Brain.
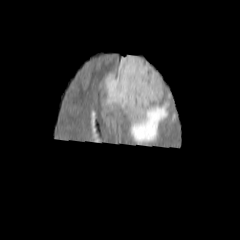
FLAIR MRI.
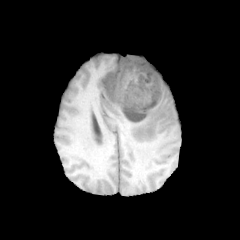
T1-weighted MR of the same slice.
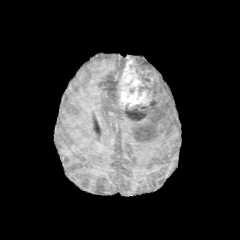
Post-contrast T1-weighted MRI.
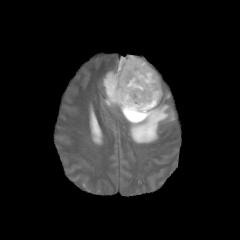
T2-weighted MRI.
2 non-enhancing tumor core regions appear at (left=124, top=56, right=162, bottom=120), (left=105, top=79, right=119, bottom=100). The enhancing tumor is bounded by (left=116, top=58, right=154, bottom=109). 3 edema regions are located at (left=119, top=86, right=175, bottom=142), (left=102, top=54, right=138, bottom=87), (left=104, top=89, right=117, bottom=106).